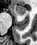
Image size 37x45, Hippocampus, MRI
The anterior hippocampus lies within 16, 6, 26, 14.